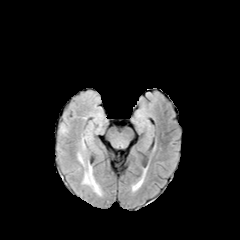
FLAIR MR.
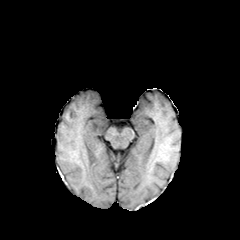
T1-weighted MR image.
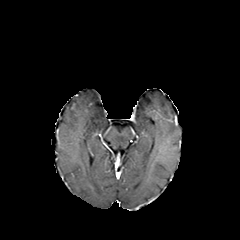
Same slice, post-contrast T1-weighted MR.
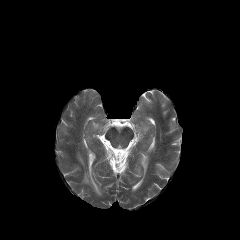
T2-weighted MR.
240x240
The edema is located at box=[83, 163, 100, 194].